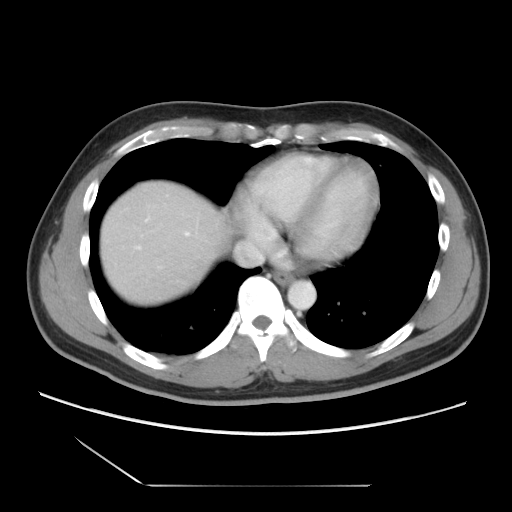 CT slice. 512x512.

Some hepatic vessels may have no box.
hepatic vessel: (257, 254, 260, 257)